Liver, CT, Slice index 22
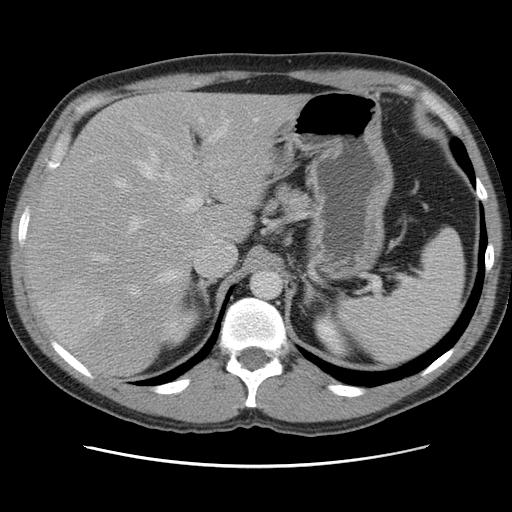

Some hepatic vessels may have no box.
The largest 15 hepatic vessel regions (of 29) are bounded by 128,286,139,294; 254,118,258,121; 146,131,165,141; 93,254,108,261; 130,217,140,230; 208,118,229,142; 190,253,196,255; 115,177,125,187; 184,190,202,211; 163,174,170,180; 135,125,143,130; 150,148,158,164; 97,310,104,324; 160,271,177,282; 133,161,155,178. The liver tumor lies within 41,292,97,337.